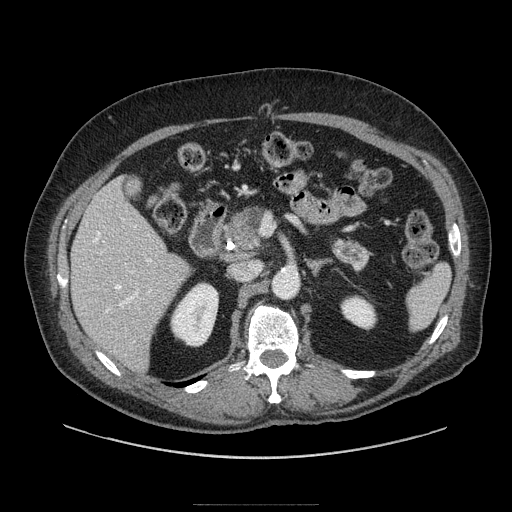
CT scan slice; Image size 512x512
Pancreas: {"x1": 232, "y1": 208, "x2": 262, "y2": 249}, {"x1": 330, "y1": 239, "x2": 369, "y2": 270}.
Pancreatic tumor: {"x1": 230, "y1": 215, "x2": 244, "y2": 233}.